CT scan slice | Abdomen | Slice index 70
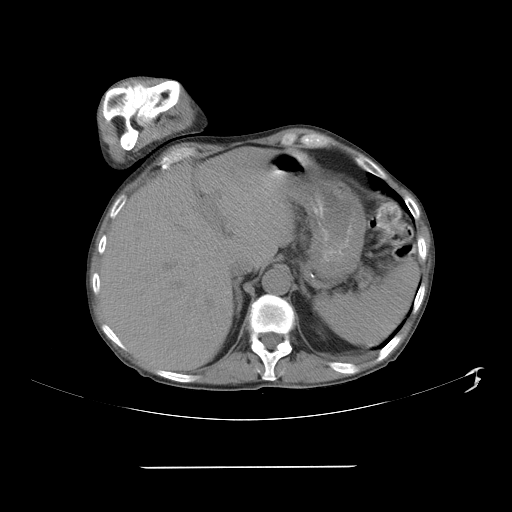 The spleen is located at x1=315 y1=261 x2=418 y2=345.